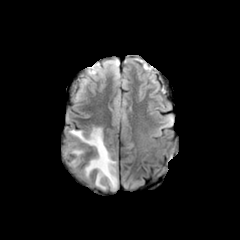
FLAIR MR.
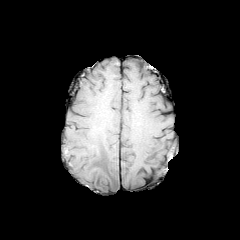
T1-weighted MR.
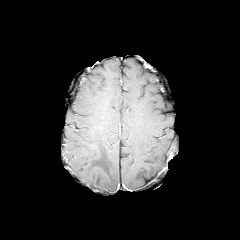
Post-contrast T1-weighted MRI.
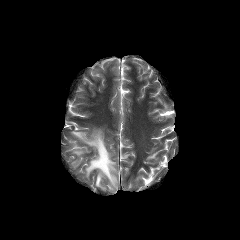
T2-weighted MRI.
Brain, 240x240 px
edema:
  - x1=70, y1=127, x2=118, y2=190
  - x1=111, y1=64, x2=119, y2=74
  - x1=72, y1=147, x2=83, y2=155